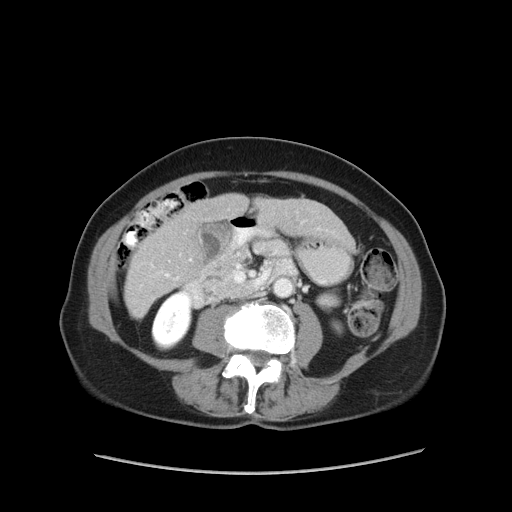

CT image
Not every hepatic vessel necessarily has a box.
* hepatic vessel: 166 273 168 275, 189 259 190 260